FLAIR MR.
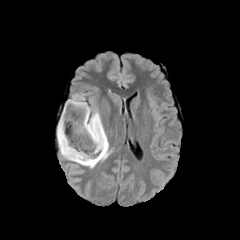
T1-weighted magnetic resonance.
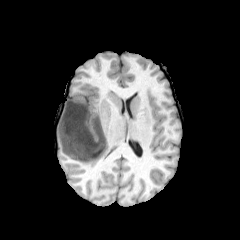
Post-contrast T1-weighted MR.
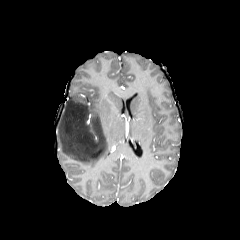
T2-weighted MR.
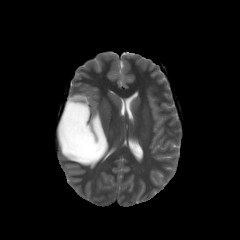
Image size 240x240.
non-enhancing_tumor_core:
  - l=59, t=94, r=106, b=161
edema:
  - l=72, t=98, r=110, b=167
  - l=56, t=120, r=68, b=159